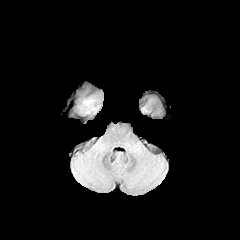
FLAIR MR.
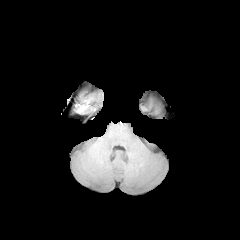
Same slice, T1-weighted MR.
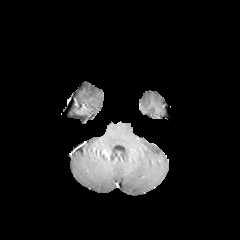
Post-contrast T1-weighted MR image.
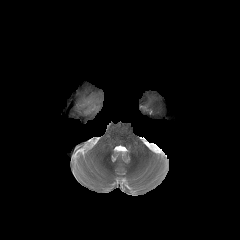
Same slice, T2-weighted MRI.
The edema is located at l=82, t=98, r=99, b=113.